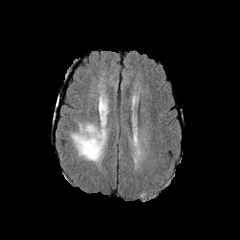
FLAIR MR.
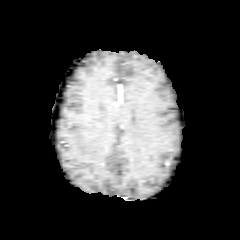
Same slice, T1-weighted MRI.
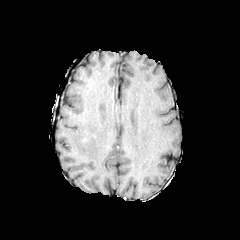
Post-contrast T1-weighted MRI.
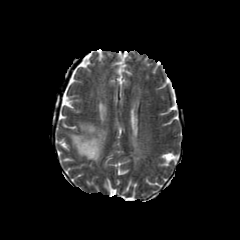
T2-weighted magnetic resonance.
The edema lies within (71,124,106,161).